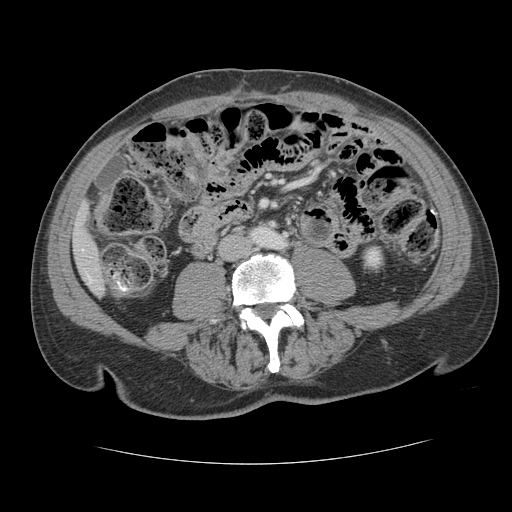
CT slice; Abdomen

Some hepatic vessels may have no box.
hepatic vessel: (x1=87, y1=274, x2=92, y2=281)